Brain
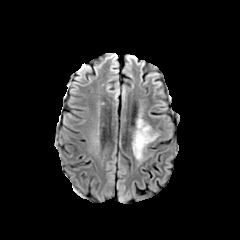
FLAIR MRI.
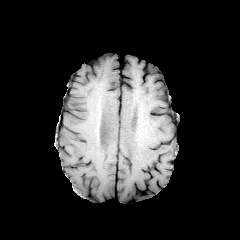
T1-weighted MR image.
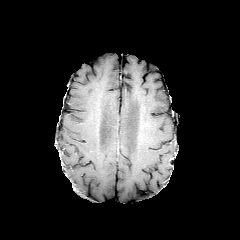
Post-contrast T1-weighted MRI.
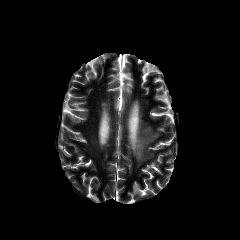
Same slice, T2-weighted MR.
<segmentation>
  <edema>box=[134, 120, 156, 160]</edema>
</segmentation>